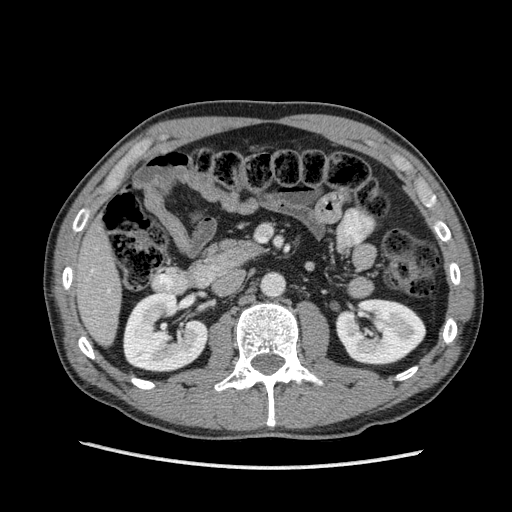

CT slice, 512x512 px, Liver

<segmentation>
  <liver>rect(67, 218, 121, 346)</liver>
  <kidney>rect(124, 292, 206, 370); rect(337, 300, 424, 362)</kidney>
</segmentation>